Hippocampus | MR image | Slice 6/42

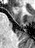 anterior hippocampus: 22, 9, 24, 10; 14, 6, 19, 9